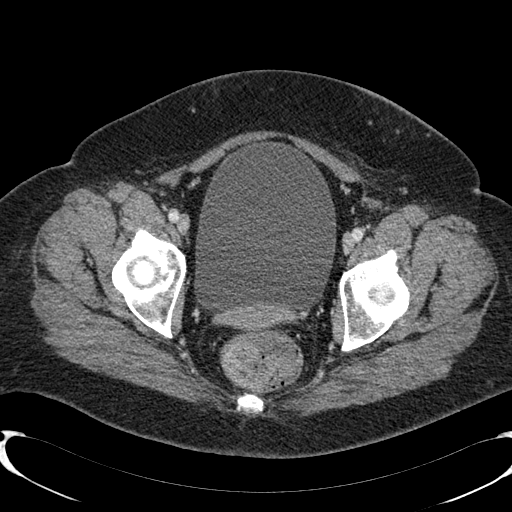 CT

urinary bladder: 195:141:335:310